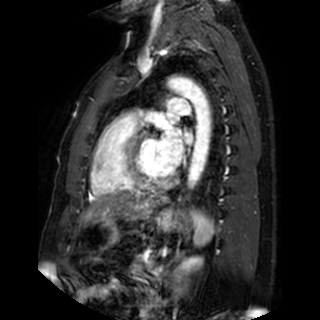
MR image
3 left atrium regions are bounded by left=160, top=125, right=184, bottom=166; left=184, top=132, right=193, bottom=144; left=167, top=111, right=178, bottom=122.